Field of view 240 mm wide, 1.00 mm slice spacing | Image size 240x240
FLAIR MR.
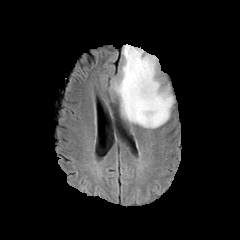
T1-weighted MR image.
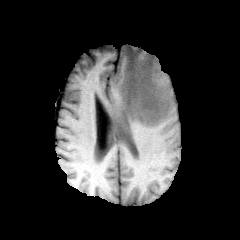
Post-contrast T1-weighted MRI.
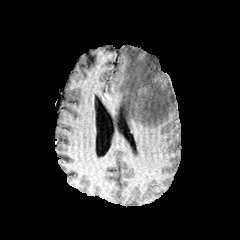
T2-weighted MR.
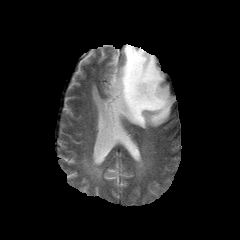
Edema = [x1=110, y1=44, x2=174, y2=128].